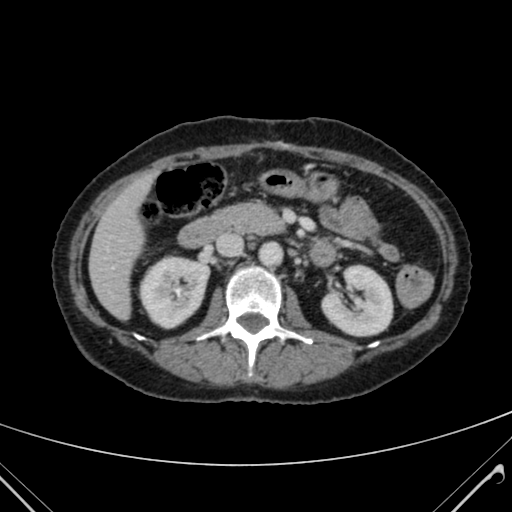

CT. Liver.

Kidney: bounding box 142, 258, 208, 326; 322, 267, 391, 334.
Liver: bounding box 90, 181, 147, 313.